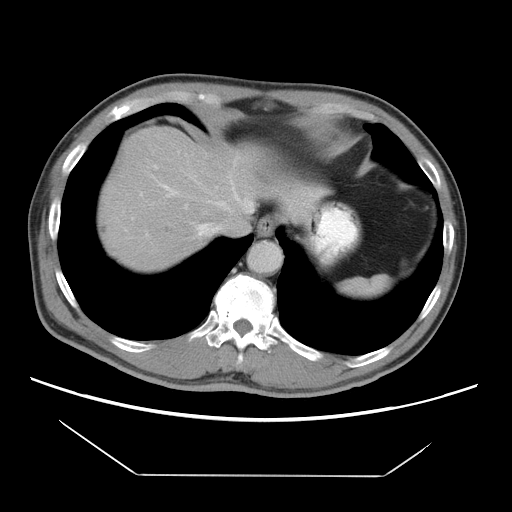
512x512 px; CT scan slice
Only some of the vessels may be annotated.
{"liver_tumor": ["(207, 144, 235, 174)"], "hepatic_vessel": ["(197, 214, 243, 234)", "(140, 192, 142, 195)", "(231, 181, 252, 212)", "(216, 201, 231, 210)", "(154, 166, 156, 168)", "(146, 234, 148, 236)", "(160, 184, 174, 195)", "(184, 205, 186, 208)"]}